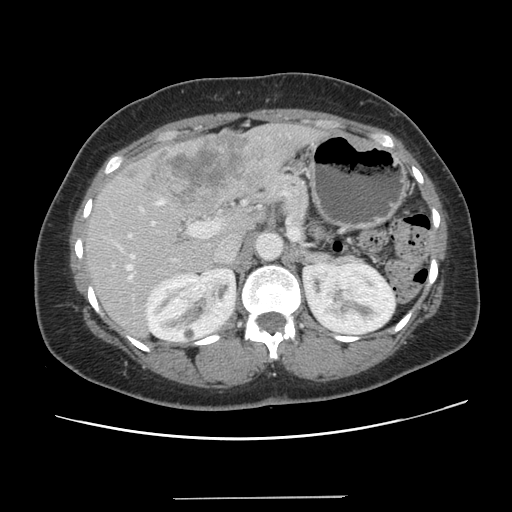 Abdomen, CT scan slice, Image size 512x512
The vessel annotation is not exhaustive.
• liver tumor: <bbox>141, 134, 250, 202</bbox>
• hepatic vessel: <bbox>157, 199, 164, 204</bbox>, <bbox>189, 222, 198, 235</bbox>, <bbox>130, 254, 133, 258</bbox>, <bbox>127, 265, 132, 270</bbox>, <bbox>141, 209, 143, 211</bbox>, <bbox>152, 222, 154, 224</bbox>, <bbox>116, 244, 121, 250</bbox>, <bbox>200, 221, 219, 238</bbox>, <bbox>128, 234, 131, 237</bbox>, <bbox>129, 275, 132, 279</bbox>